CT slice; Slice 51/121; Image size 512x512 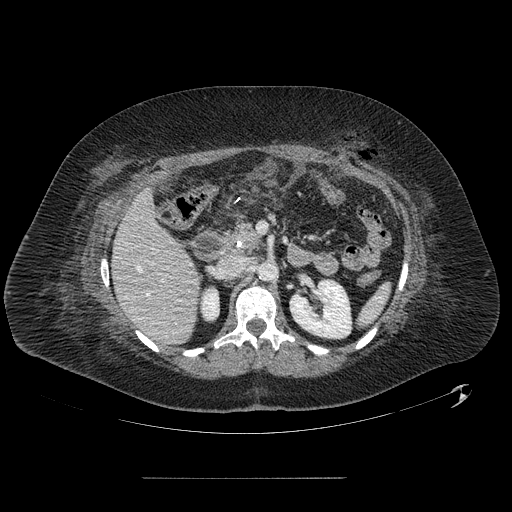
<segmentation>
  <pancreatic_tumor>box=[238, 230, 258, 242]</pancreatic_tumor>
  <pancreas>box=[225, 222, 260, 251]</pancreas>
</segmentation>